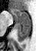
Magnetic resonance | 36x51 px
- posterior hippocampus: left=16, top=23, right=30, bottom=41
- anterior hippocampus: left=9, top=8, right=30, bottom=22